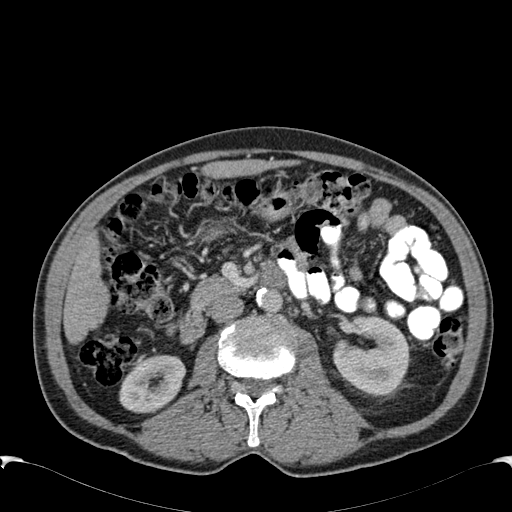 CT scan slice | Abdomen
Liver — (203, 159, 300, 177), (63, 233, 109, 342).
Kidney — (334, 317, 408, 395), (120, 356, 185, 412).